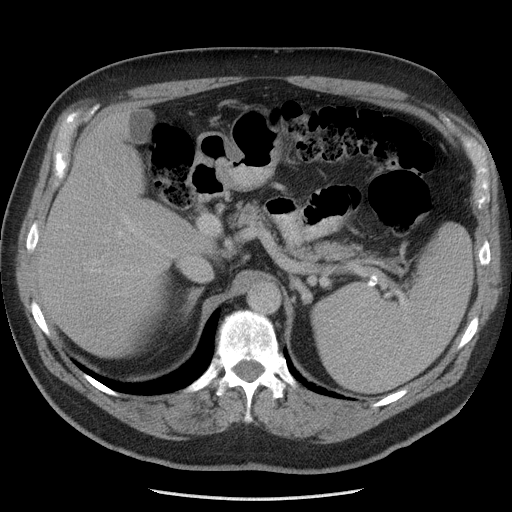

512x512. Liver. CT. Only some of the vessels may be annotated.
Hepatic vessel at (x1=129, y1=265, x2=136, y2=268), (x1=120, y1=271, x2=127, y2=274), (x1=158, y1=259, x2=160, y2=260), (x1=154, y1=263, x2=158, y2=268), (x1=146, y1=271, x2=155, y2=275), (x1=146, y1=240, x2=151, y2=242), (x1=200, y1=222, x2=202, y2=230), (x1=122, y1=214, x2=141, y2=234), (x1=167, y1=253, x2=174, y2=256), (x1=141, y1=235, x2=144, y2=239), (x1=118, y1=231, x2=122, y2=236), (x1=162, y1=249, x2=164, y2=250).